Head
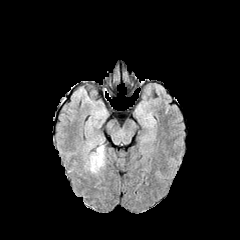
FLAIR MR.
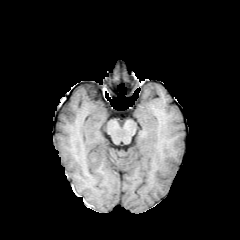
T1-weighted MR.
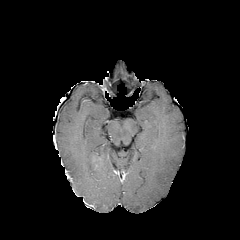
Post-contrast T1-weighted magnetic resonance of the same slice.
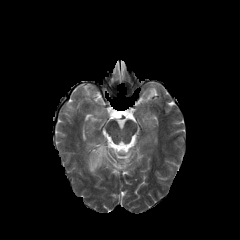
T2-weighted magnetic resonance.
{"enhancing_tumor": ["<bbox>93, 156, 101, 167</bbox>"], "edema": ["<bbox>81, 141, 107, 175</bbox>"]}